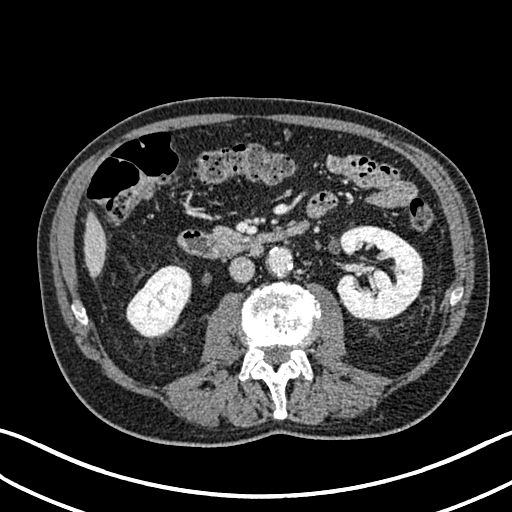
CT scan slice

Liver at rect(85, 211, 105, 279).
Kidney at rect(337, 226, 422, 318); rect(127, 266, 190, 336).